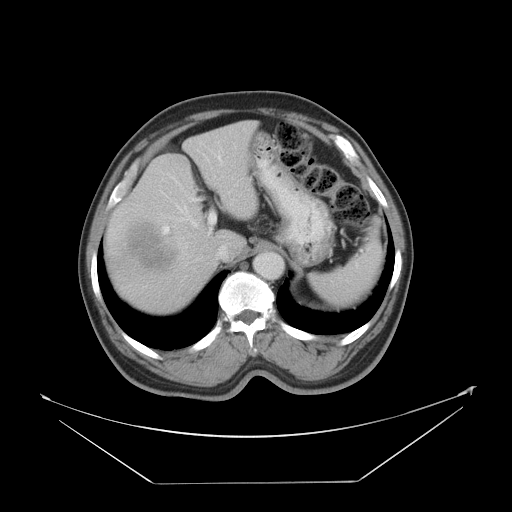
Abdomen | 512x512 | CT
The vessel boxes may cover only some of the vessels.
hepatic_vessel:
  - 209:228:210:232
  - 231:199:234:202
  - 235:146:236:148
  - 165:217:170:218
  - 168:173:183:190
  - 200:142:204:145
  - 176:205:197:226
  - 209:213:215:221
  - 188:198:196:201
  - 228:191:231:193
  - 209:148:222:165
  - 213:176:214:178
  - 162:225:169:233
  - 160:191:170:199
  - 202:154:209:163
liver_tumor:
  - 127:222:174:271